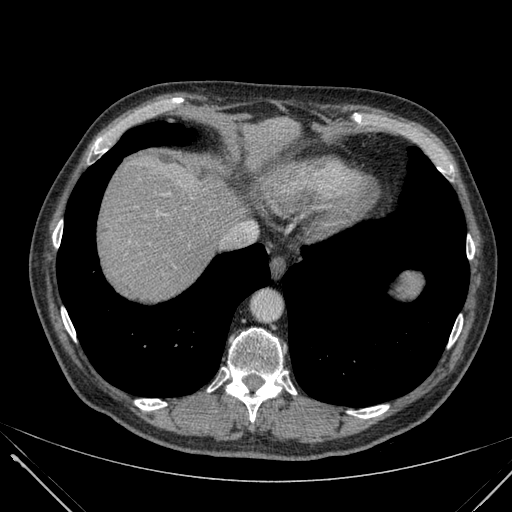
CT scan slice. 512x512.
{
  "liver": [
    "<bbox>244, 117, 300, 159</bbox>",
    "<bbox>98, 154, 264, 300</bbox>"
  ]
}